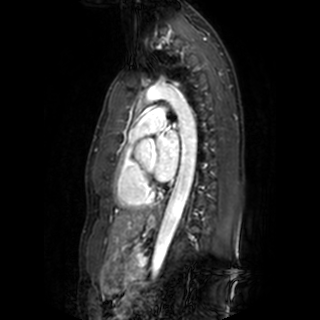

Cardiac | MRI
Annotated regions:
• left atrium: <bbox>155, 130, 178, 180</bbox>